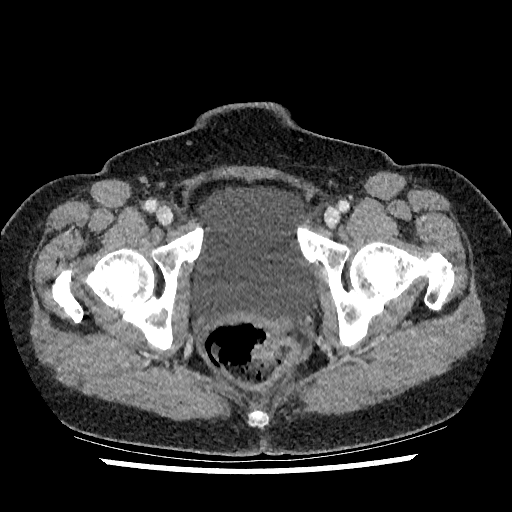 Lower abdomen, CT image
<segmentation>
  <urinary_bladder>190 186 320 325</urinary_bladder>
</segmentation>